FLAIR magnetic resonance.
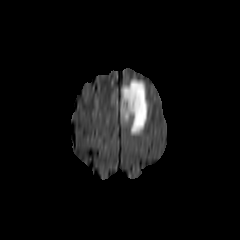
T1-weighted MRI.
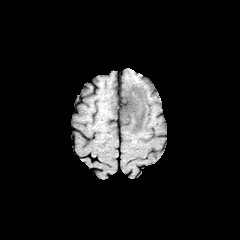
Post-contrast T1-weighted magnetic resonance.
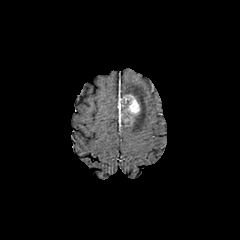
T2-weighted magnetic resonance.
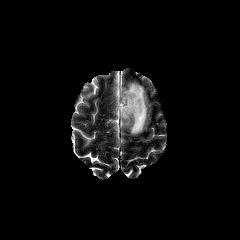
Image size 240x240; Head
edema:
  - x1=121 y1=79 x2=148 y2=135
non-enhancing_tumor_core:
  - x1=121 y1=101 x2=133 y2=119
enhancing_tumor:
  - x1=118 y1=94 x2=139 y2=118